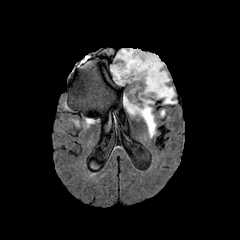
FLAIR MR image.
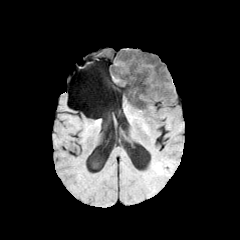
T1-weighted MR image of the same slice.
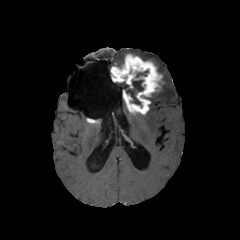
Same slice, post-contrast T1-weighted MRI.
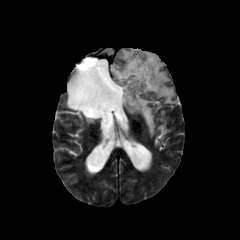
T2-weighted MR.
The enhancing tumor is located at 110:53:161:114. 2 edema regions appear at 126:107:156:136, 114:49:177:104. The non-enhancing tumor core is bounded by 120:80:143:104.